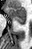
32x49. MR image. Hippocampus.

Segmented structures:
• posterior hippocampus: [18,22,25,24]
• anterior hippocampus: [7,7,26,21]